FLAIR MR image.
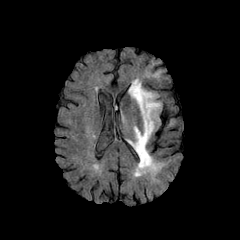
T1-weighted MRI.
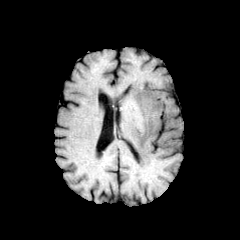
Post-contrast T1-weighted MRI.
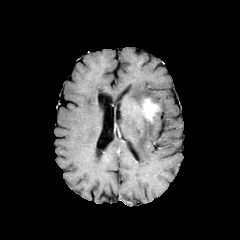
T2-weighted MR image.
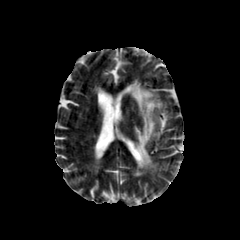
Brain
Edema = [x1=126, y1=79, x2=162, y2=176].
Enhancing tumor = [x1=140, y1=98, x2=160, y2=123].